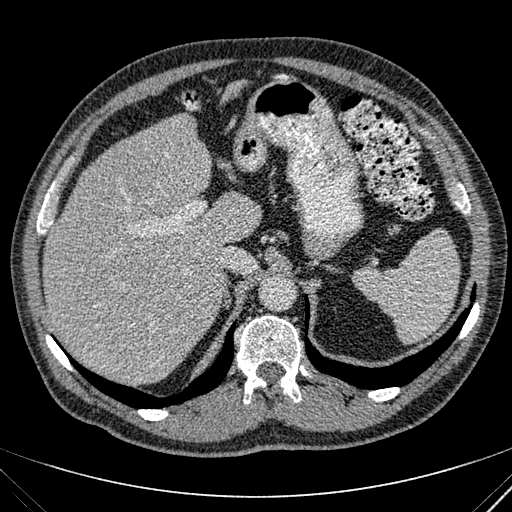

Liver | CT image
* liver: (44, 115, 259, 382), (220, 163, 239, 182)